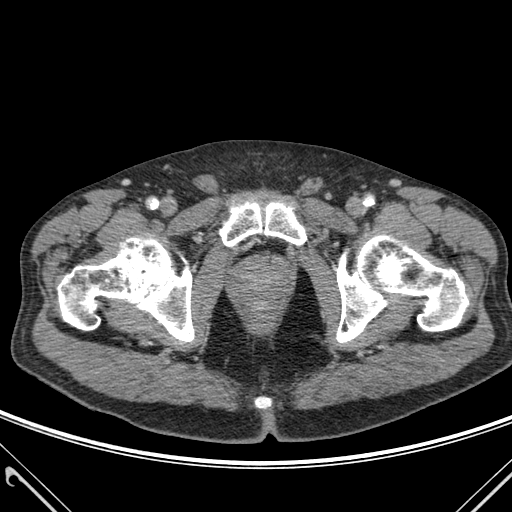
512x512. CT scan slice.

4 bone regions are located at x1=219, y1=202, x2=306, y2=246; x1=336, y1=235, x2=468, y2=342; x1=256, y1=398, x2=270, y2=407; x1=58, y1=238, x2=193, y2=341.